Field of view 400 mm wide, 1.37 mm slice spacing, MR

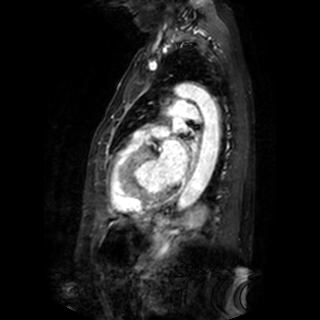

{
  "left_atrium": [
    "bbox=[191, 142, 197, 151]",
    "bbox=[173, 118, 183, 131]",
    "bbox=[158, 140, 187, 183]"
  ]
}